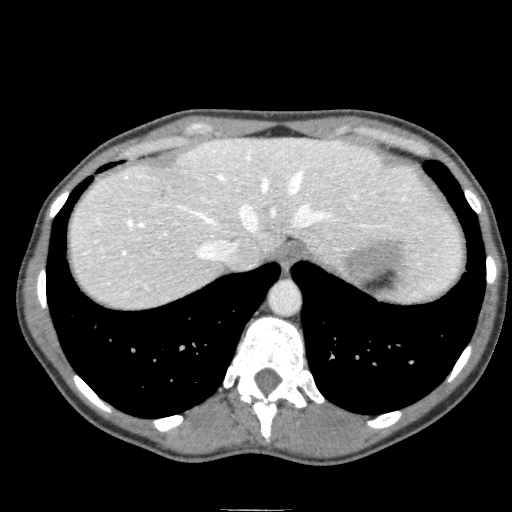

CT slice
Liver — (70, 136, 461, 310).